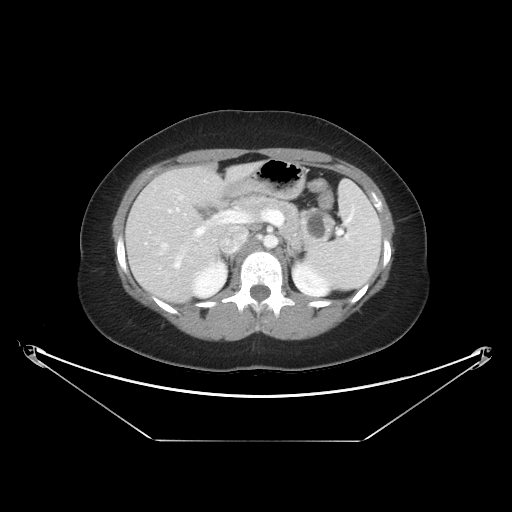 CT

The pancreas is at <bbox>236, 195, 305, 249</bbox>. The pancreatic tumor is at <bbox>302, 208, 334, 248</bbox>.